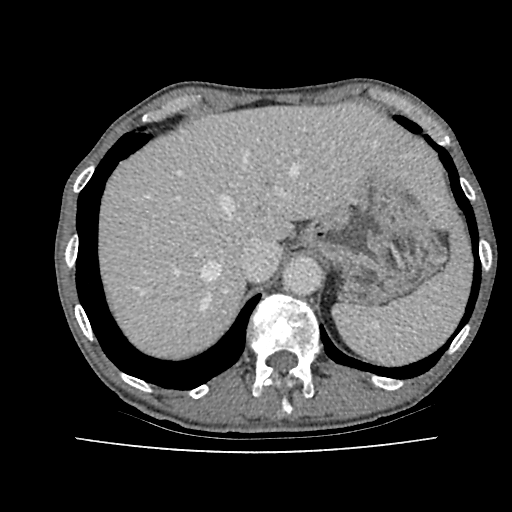
512x512 px; CT scan slice

{"liver": ["x1=97 y1=104 x2=450 y2=358"]}